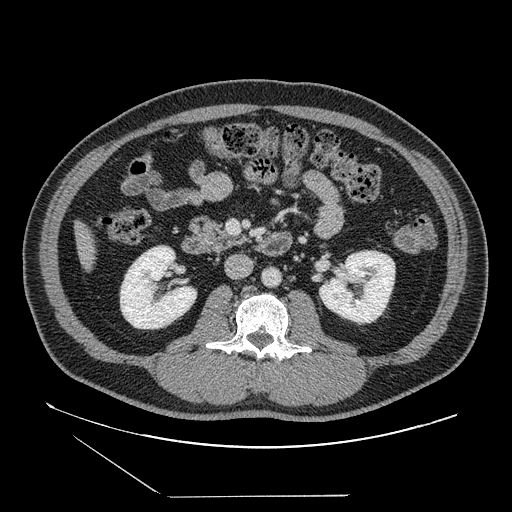

CT
Segmented structures:
* pancreas: (left=188, top=216, right=235, bottom=252)